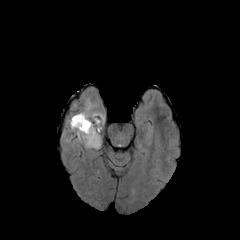
FLAIR MRI.
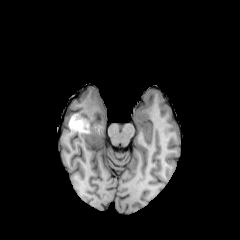
T1-weighted MRI.
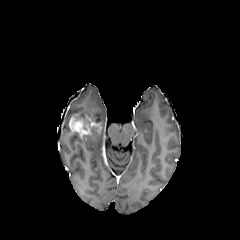
Post-contrast T1-weighted MR of the same slice.
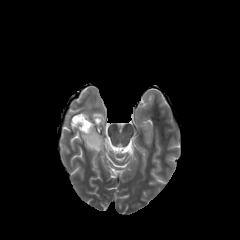
T2-weighted MRI.
240x240 px
edema: x1=64 y1=98 x2=105 y2=151 | enhancing tumor: x1=69 y1=114 x2=97 y2=137